FLAIR MR image.
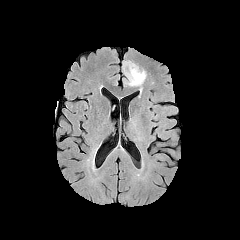
T1-weighted magnetic resonance.
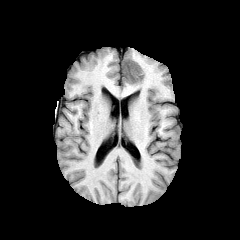
Post-contrast T1-weighted MR image.
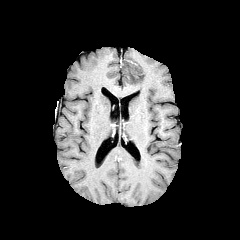
T2-weighted MRI.
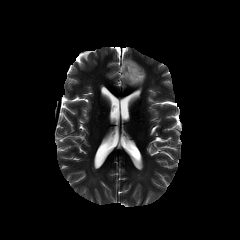
Image size 240x240.
The edema lies within x1=124 y1=66 x2=146 y2=93. The non-enhancing tumor core is at x1=124 y1=60 x2=136 y2=79.